FLAIR MR.
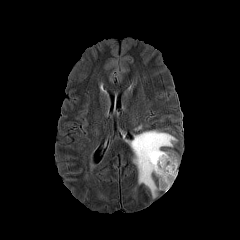
T1-weighted MRI.
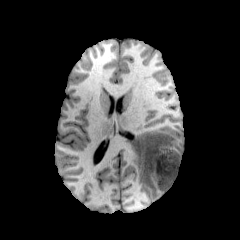
Post-contrast T1-weighted magnetic resonance.
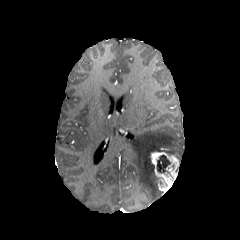
T2-weighted MRI.
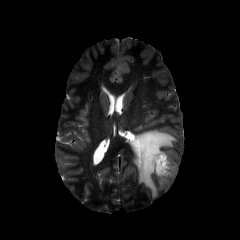
Brain; 240x240
edema: 125 130 177 199 | enhancing tumor: 149 151 179 191 | non-enhancing tumor core: 156 154 171 173